Slice 25/49; 512x512 px; Liver; CT

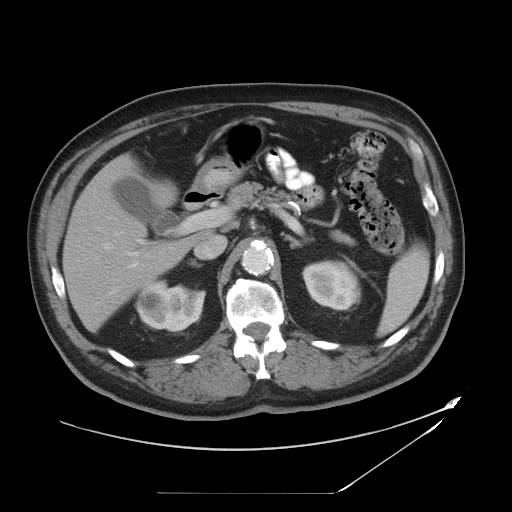

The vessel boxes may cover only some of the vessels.
hepatic_vessel:
  - (left=136, top=239, right=142, bottom=242)
  - (left=114, top=231, right=123, bottom=235)
  - (left=109, top=286, right=120, bottom=294)
  - (left=103, top=243, right=113, bottom=248)
  - (left=145, top=253, right=150, bottom=256)
  - (left=125, top=252, right=138, bottom=256)
  - (left=170, top=246, right=173, bottom=250)
  - (left=109, top=216, right=115, bottom=218)
  - (left=95, top=256, right=97, bottom=259)
  - (left=127, top=261, right=138, bottom=268)